Lower abdomen. 512x512. Slice index 82. CT scan slice. 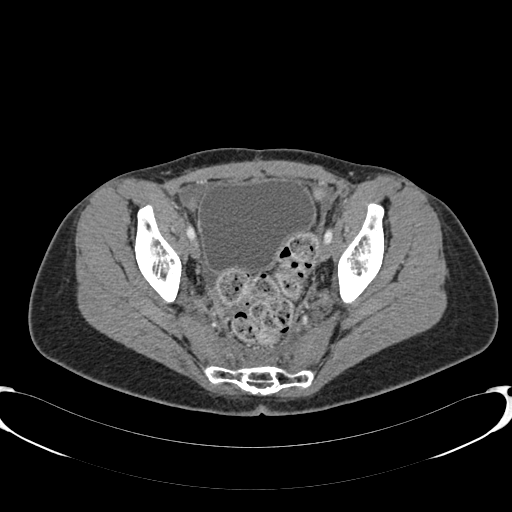

Urinary bladder: (200, 181, 313, 270).